CT scan slice. Lung. Slice 334/493. 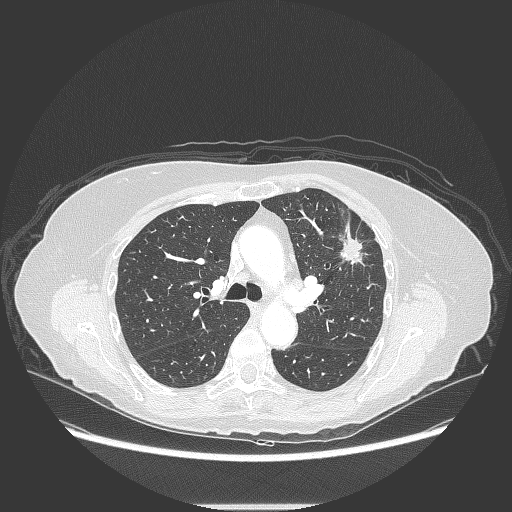
Lung tumor — 329 208 371 266.